CT image 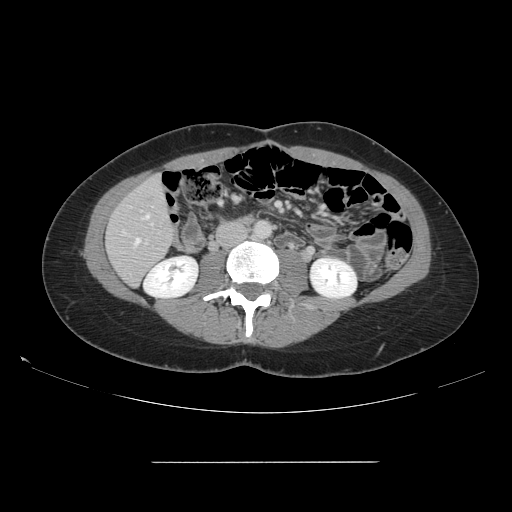 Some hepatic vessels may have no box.
Hepatic vessel — {"x1": 145, "y1": 240, "x2": 147, "y2": 244}, {"x1": 151, "y1": 223, "x2": 152, "y2": 224}, {"x1": 134, "y1": 238, "x2": 140, "y2": 246}, {"x1": 142, "y1": 214, "x2": 148, "y2": 219}, {"x1": 123, "y1": 231, "x2": 126, "y2": 234}.